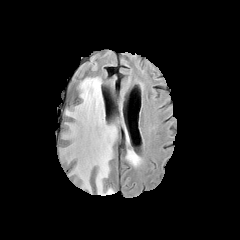
FLAIR MR image.
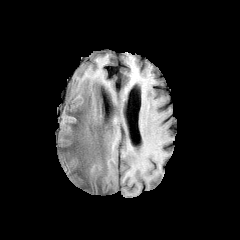
T1-weighted magnetic resonance of the same slice.
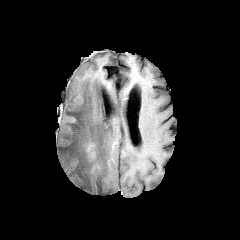
Post-contrast T1-weighted MR image of the same slice.
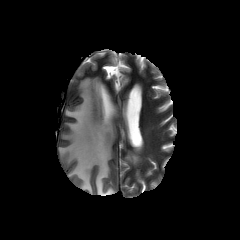
T2-weighted MR.
The enhancing tumor lies within region(85, 144, 95, 159). 2 edema regions are located at region(64, 77, 117, 195); region(125, 150, 137, 163).